240x240, Brain
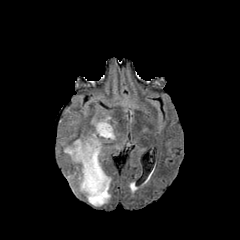
FLAIR MR.
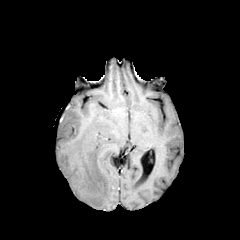
T1-weighted MRI.
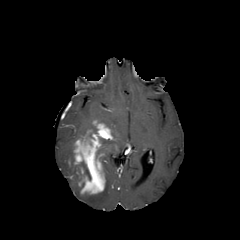
Post-contrast T1-weighted MR.
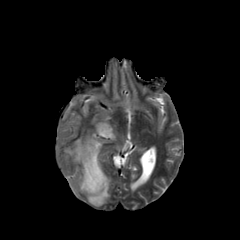
Same slice, T2-weighted magnetic resonance.
enhancing_tumor:
  - x1=74 y1=120 x2=115 y2=193
non-enhancing_tumor_core:
  - x1=77 y1=161 x2=91 y2=180
edema:
  - x1=64 y1=172 x2=80 y2=196
  - x1=98 y1=114 x2=115 y2=138
  - x1=76 y1=171 x2=82 y2=184
  - x1=64 y1=141 x2=75 y2=164
  - x1=84 y1=173 x2=111 y2=206